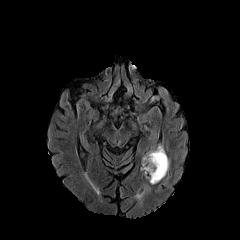
FLAIR MR.
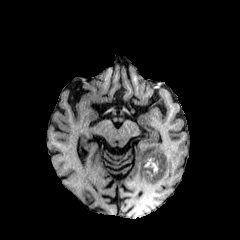
T1-weighted MRI.
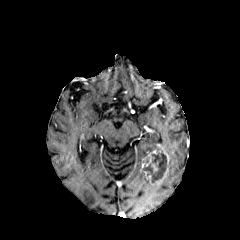
Post-contrast T1-weighted MR image.
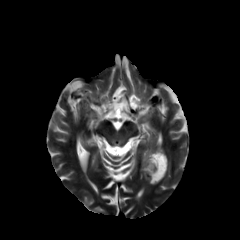
T2-weighted MR image.
Edema = [x1=144, y1=174, x2=161, y2=184].
Non-enhancing tumor core = [x1=144, y1=153, x2=166, y2=182].
Enhancing tumor = [x1=157, y1=145, x2=170, y2=165], [x1=141, y1=149, x2=157, y2=177].